Computed tomography | Slice index 393 | 512x512 px

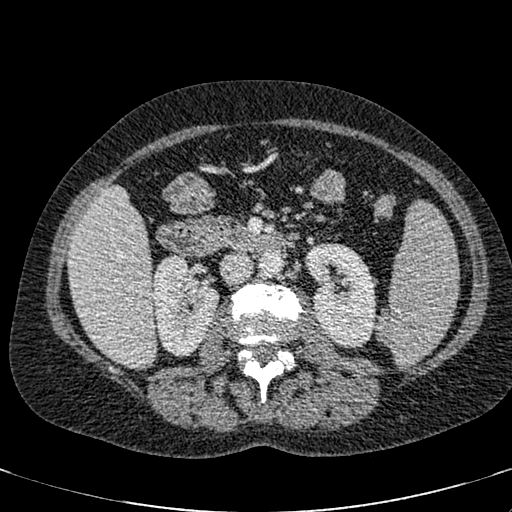

{
  "liver": [
    "box(68, 187, 155, 367)"
  ],
  "kidney": [
    "box(306, 244, 375, 346)",
    "box(153, 256, 218, 355)"
  ]
}